Slice 485 of 836; Field of view 344 mm wide, 0.80 mm slice spacing; CT scan slice; Abdomen 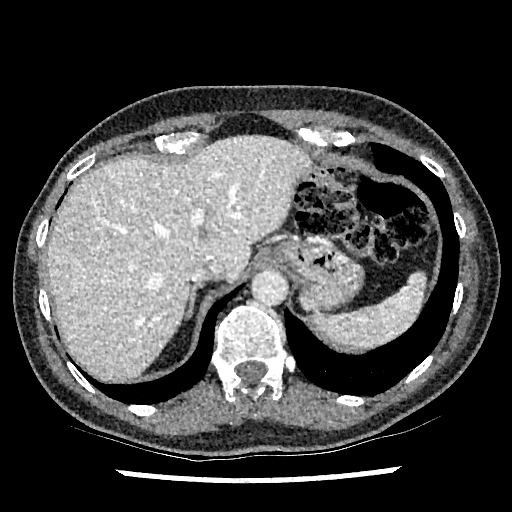 The liver is at rect(47, 136, 312, 380).